Slice 81/155, Head, 240x240 px, Field of view 240 mm wide, 1.00 mm slice spacing
FLAIR MR image.
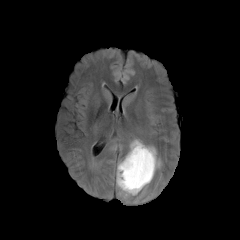
T1-weighted magnetic resonance.
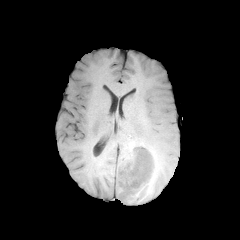
Post-contrast T1-weighted MR.
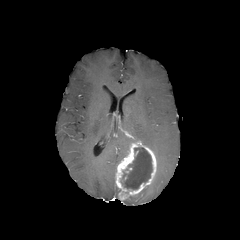
T2-weighted MR.
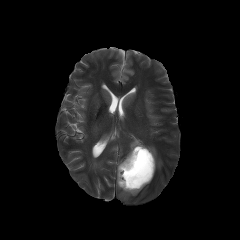
The non-enhancing tumor core is at x1=121 y1=147 x2=152 y2=188. The enhancing tumor lies within x1=116 y1=141 x2=156 y2=200. The edema lies within x1=142 y1=141 x2=162 y2=169.